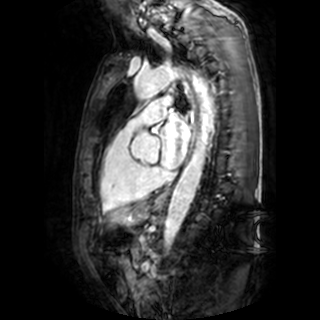
Cardiac | 320x320 px | MRI slice
The left atrium is at 160,114,189,169.